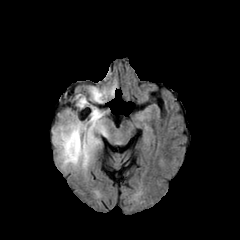
FLAIR MRI.
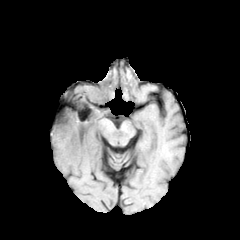
T1-weighted MRI.
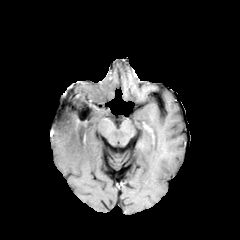
Post-contrast T1-weighted magnetic resonance.
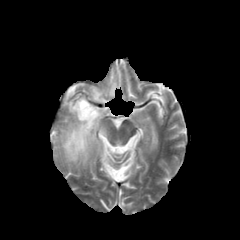
T2-weighted magnetic resonance.
Brain
Edema: bbox=[52, 79, 115, 171].